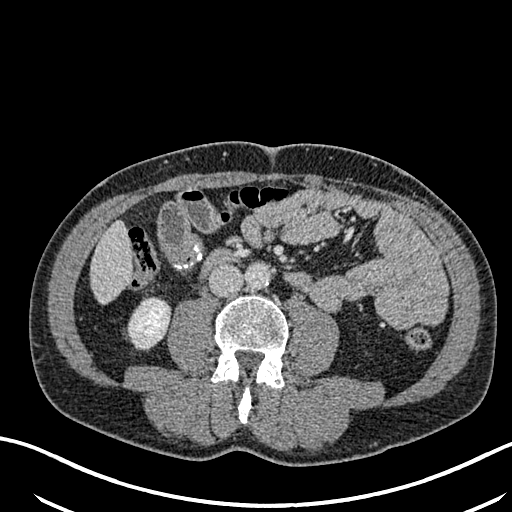 Image size 512x512 | Liver | Computed tomography

Liver = {"x1": 92, "y1": 221, "x2": 131, "y2": 303}.
Kidney = {"x1": 129, "y1": 299, "x2": 169, "y2": 348}.